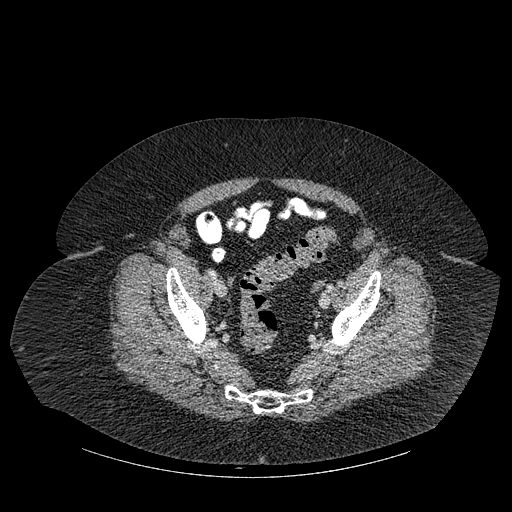
Computed tomography | Image size 512x512

3 bone regions are bounded by (x1=225, y1=385, x2=312, y2=413), (x1=331, y1=271, x2=380, y2=348), (x1=166, y1=268, x2=206, y2=343).